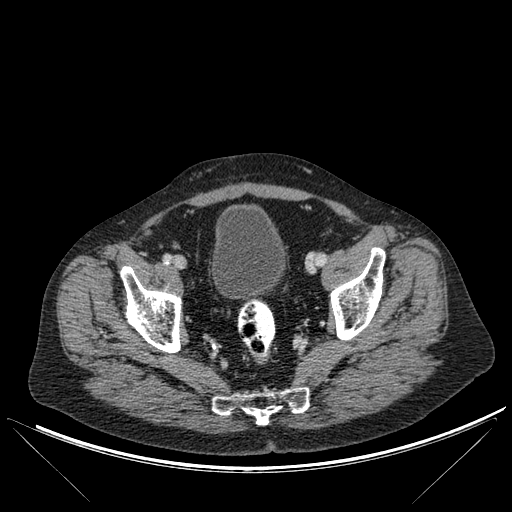 Lower abdomen; CT scan slice
3 bone regions are located at l=212, t=387, r=309, b=424; l=120, t=266, r=181, b=352; l=330, t=247, r=385, b=340. The urinary bladder is located at l=211, t=204, r=285, b=300.